Slice index 410, CT slice

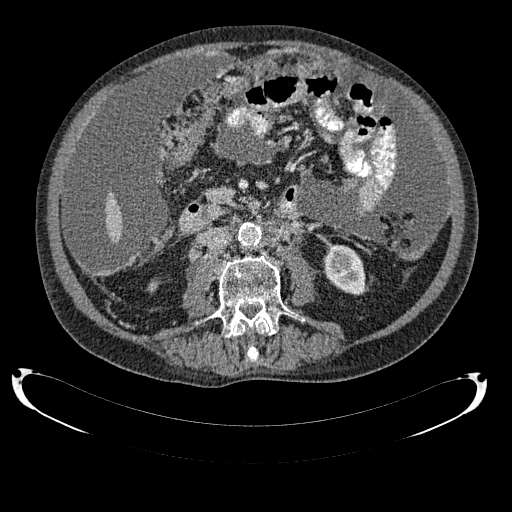

kidney: [x1=325, y1=245, x2=364, y2=294] | liver: [x1=106, y1=193, x2=122, y2=241]